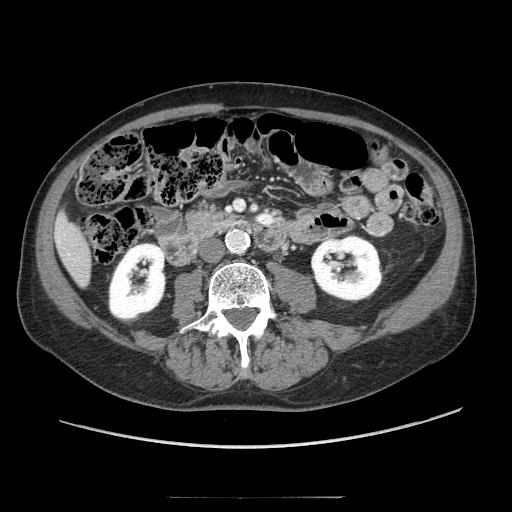

CT image, Abdomen, 512x512
pancreas:
  - box=[190, 202, 246, 237]